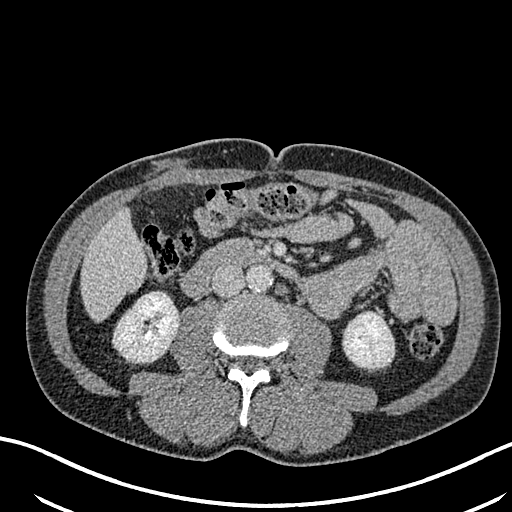 CT; Liver; Image size 512x512

<segmentation>
  <kidney>343:312:393:367, 114:292:178:361</kidney>
  <liver>81:209:145:320</liver>
</segmentation>